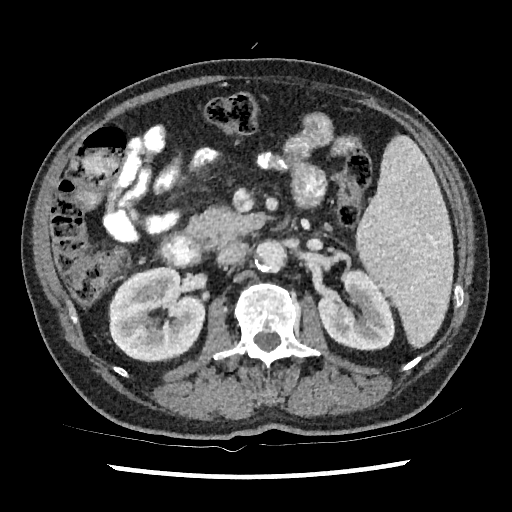
Abdomen; CT slice; 512x512

Kidney: bounding box (318, 271, 393, 349), (110, 267, 204, 361).